CT scan slice | Slice index 584 | Liver | Image size 512x512 | Field of view 432 mm wide, 0.70 mm slice spacing 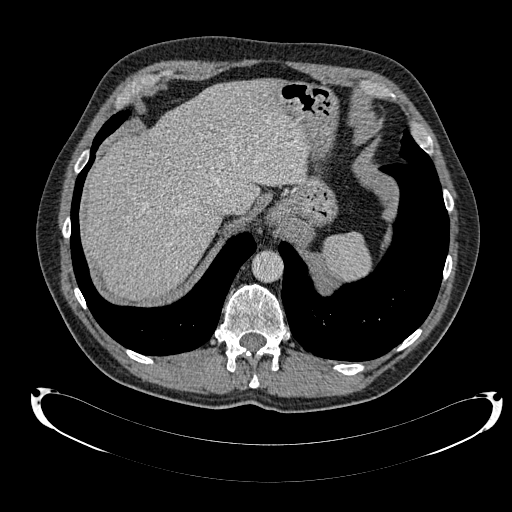
liver:
  - 86 79 308 299